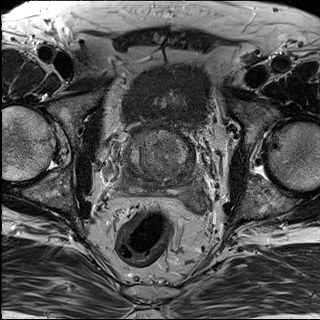
T2-weighted MR.
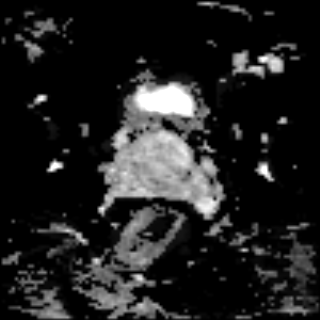
ADC MRI.
Pelvis.
prostate transition zone: 126:131:192:193